CT scan slice; Field of view 344 mm wide, 1.00 mm slice spacing

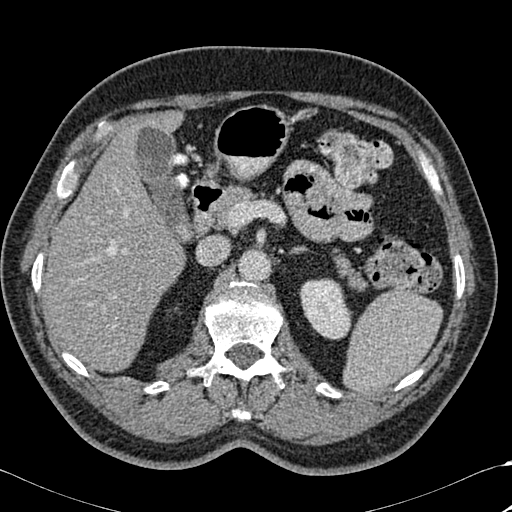

Bone: left=145, top=381, right=168, bottom=393; left=396, top=370, right=422, bottom=389; left=455, top=255, right=464, bottom=296; left=57, top=163, right=73, bottom=197; left=433, top=180, right=440, bottom=191; left=316, top=383, right=340, bottom=397; left=32, top=254, right=42, bottom=290; left=234, top=410, right=249, bottom=418; left=191, top=281, right=285, bottom=385; left=63, top=353, right=87, bottom=375.
Kidney: left=301, top=280, right=349, bottom=338.
Liver: left=151, top=112, right=182, bottom=134; left=44, top=125, right=182, bottom=372.